Abdomen; 512x512; CT

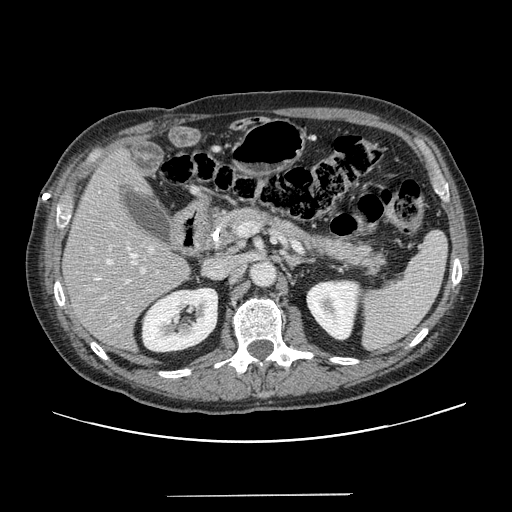

The pancreas is bounded by x1=198, y1=205, x2=388, y2=283.